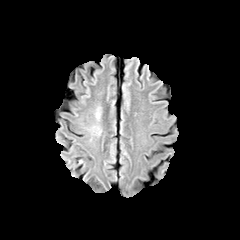
FLAIR magnetic resonance.
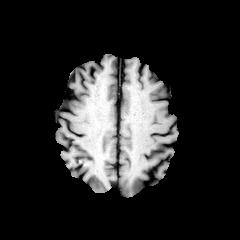
T1-weighted MR.
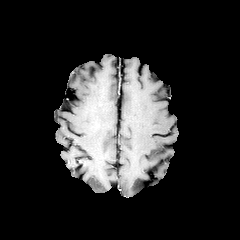
Same slice, post-contrast T1-weighted MR image.
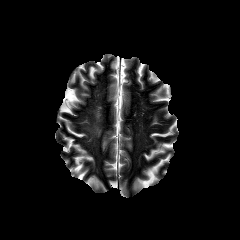
Same slice, T2-weighted magnetic resonance.
240x240
Edema: bbox(87, 125, 100, 135); bbox(94, 106, 99, 121).